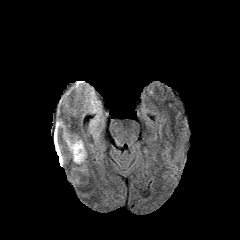
FLAIR magnetic resonance.
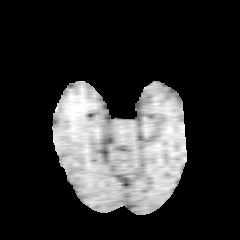
T1-weighted MR image.
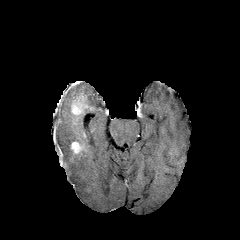
Post-contrast T1-weighted MRI.
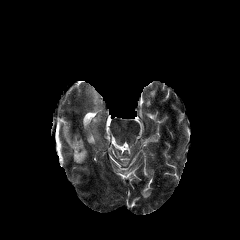
T2-weighted magnetic resonance of the same slice.
240x240.
Annotated regions:
• enhancing tumor: (70,141,83,153)
• edema: (54,128,87,163)